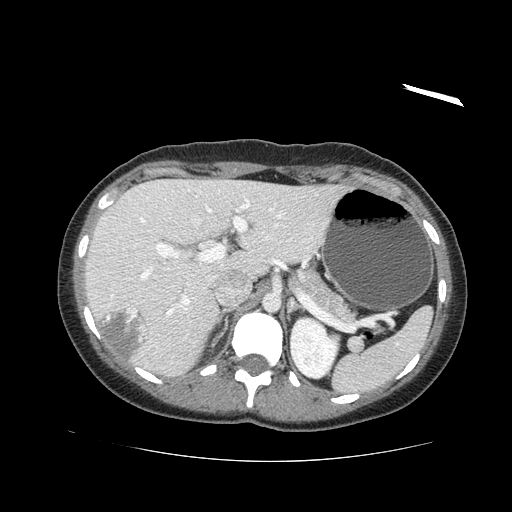 CT scan slice

pancreas:
  - box=[292, 267, 342, 321]
pancreatic_tumor:
  - box=[333, 298, 353, 322]